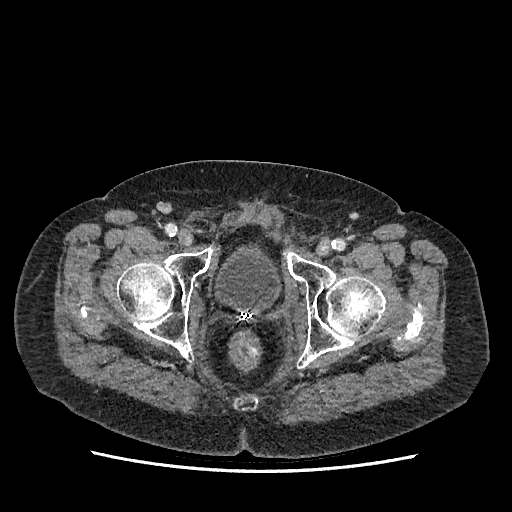

512x512. CT.

Urinary bladder = (left=217, top=252, right=278, bottom=308).